CT image, Liver, Slice 18 of 45 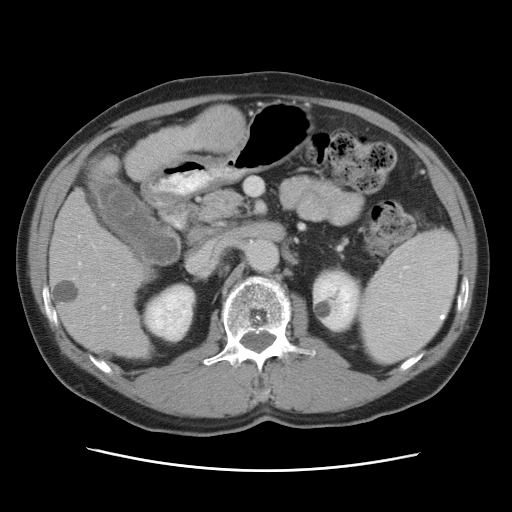

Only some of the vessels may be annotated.
6 hepatic vessel regions are located at x1=103 y1=306 x2=105 y2=308, x1=78 y1=263 x2=81 y2=267, x1=72 y1=276 x2=76 y2=279, x1=111 y1=284 x2=114 y2=286, x1=78 y1=235 x2=79 y2=238, x1=91 y1=284 x2=94 y2=286. The liver tumor is bounded by x1=199 y1=106 x2=243 y2=149.